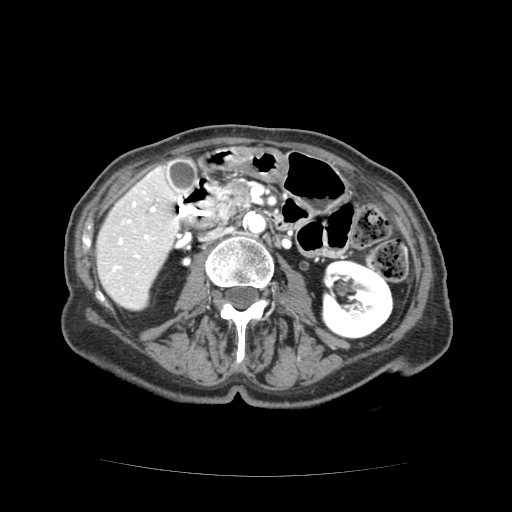 CT image

{"pancreatic_tumor": ["(225, 183, 249, 202)"], "pancreas": ["(210, 180, 253, 217)"]}